Liver. CT slice. Image width 369 mm. 512x512. Slice 445 of 816.

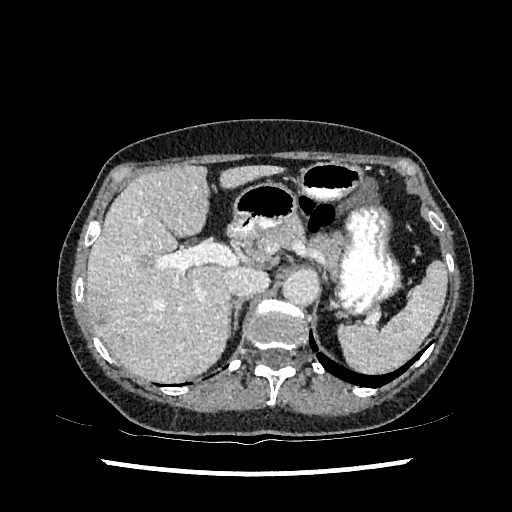
* liver: 221, 166, 282, 186; 87, 167, 229, 382
* hepatic lesion: 141, 256, 153, 268; 87, 291, 110, 327